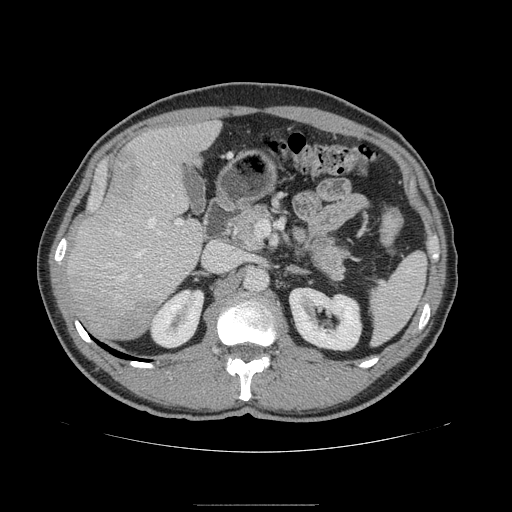

Image size 512x512. CT.
• pancreas: 233:205:271:251, 293:227:347:279